Field of view 700x700 mm. 512x512 px. CT scan slice.

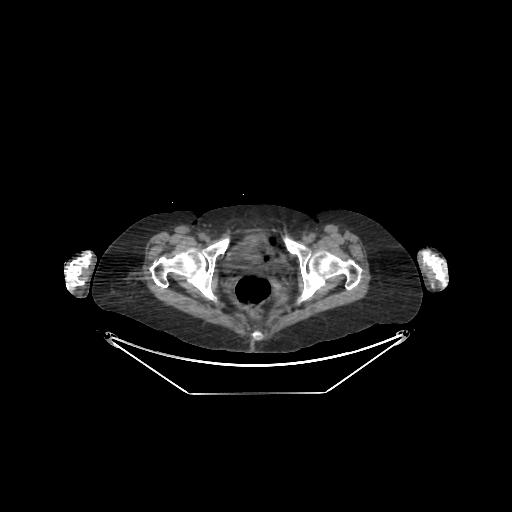 Urinary bladder at {"x1": 223, "y1": 231, "x2": 288, "y2": 275}.